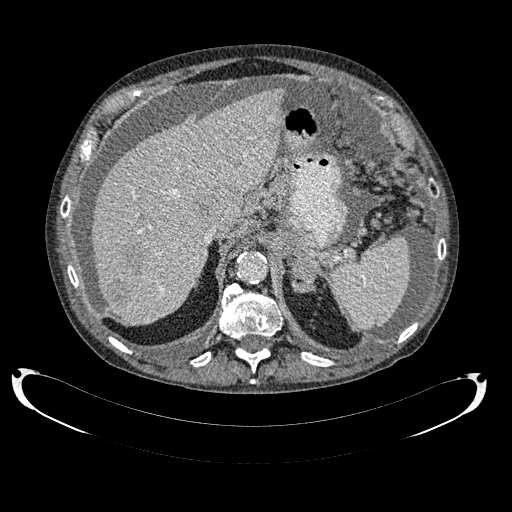 CT image, Liver
{
  "liver_lesion": [
    "123:243:141:270",
    "110:281:128:304",
    "191:197:212:220"
  ],
  "liver": [
    "91:88:283:324"
  ]
}